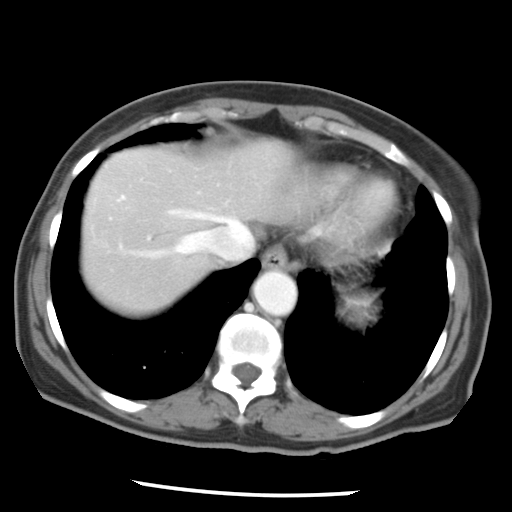
CT slice. Abdomen.
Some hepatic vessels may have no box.
3 hepatic vessel regions are located at (x1=167, y1=200, x2=252, y2=260), (x1=140, y1=250, x2=167, y2=256), (x1=117, y1=195, x2=125, y2=201).